Head
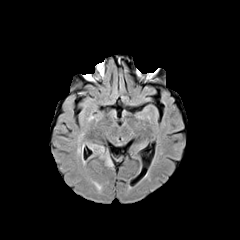
FLAIR MR image.
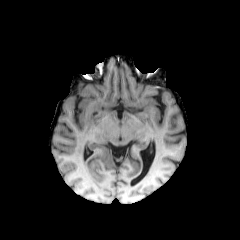
T1-weighted MR.
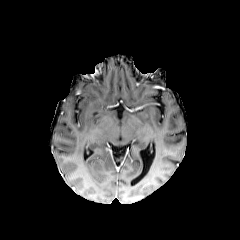
Post-contrast T1-weighted MR.
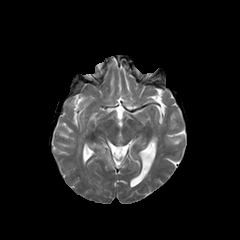
Same slice, T2-weighted MR.
edema: [89, 144, 113, 166]